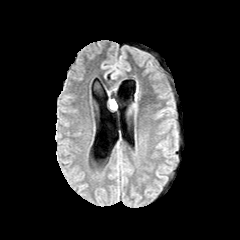
FLAIR magnetic resonance.
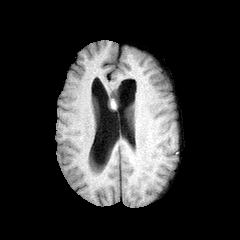
Same slice, T1-weighted MRI.
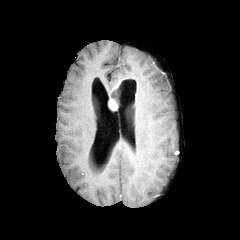
Post-contrast T1-weighted MR image.
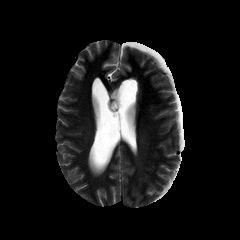
T2-weighted MR image.
240x240 px
The enhancing tumor appears at (left=109, top=99, right=117, bottom=109).